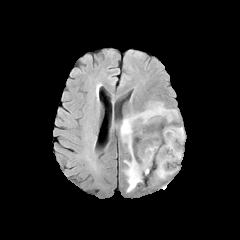
FLAIR MR.
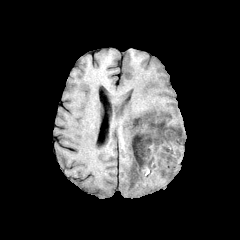
Same slice, T1-weighted MR image.
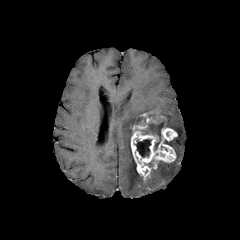
Post-contrast T1-weighted MRI of the same slice.
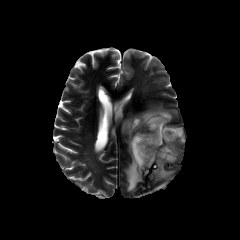
T2-weighted MR image.
240x240. Head.
{
  "enhancing_tumor": [
    "box(131, 125, 177, 175)"
  ],
  "edema": [
    "box(168, 126, 184, 158)",
    "box(155, 161, 174, 178)",
    "box(120, 102, 178, 192)"
  ],
  "non-enhancing_tumor_core": [
    "box(134, 138, 151, 157)",
    "box(144, 159, 161, 173)",
    "box(134, 113, 168, 150)"
  ]
}